FLAIR MR.
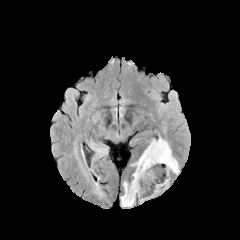
T1-weighted magnetic resonance.
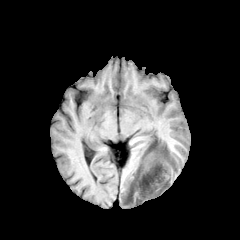
Post-contrast T1-weighted MRI.
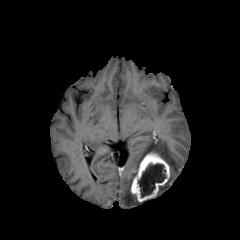
T2-weighted MRI.
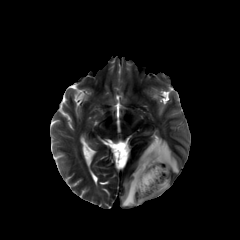
edema:
  - box=[121, 137, 179, 206]
non-enhancing_tumor_core:
  - box=[138, 164, 165, 197]
enhancing_tumor:
  - box=[130, 152, 169, 202]